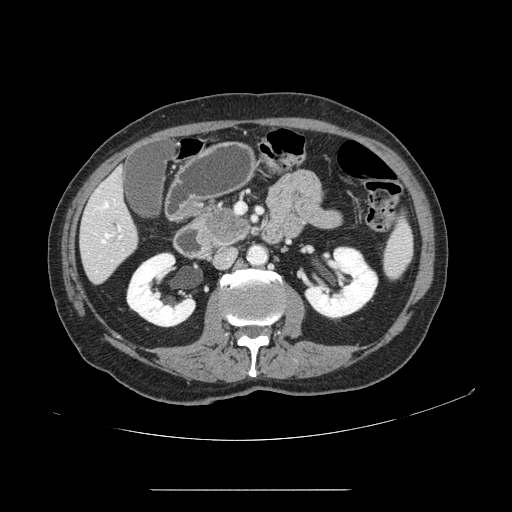
CT scan slice
{
  "pancreatic_tumor": [
    "[x1=203, y1=212, x2=242, y2=240]"
  ],
  "pancreas": [
    "[x1=199, y1=206, x2=250, y2=246]"
  ]
}